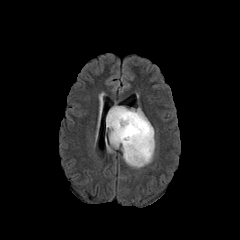
FLAIR MR image.
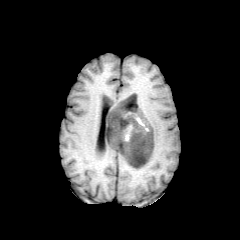
T1-weighted magnetic resonance.
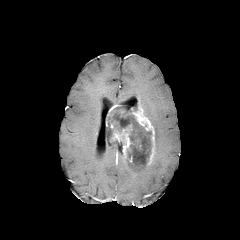
Post-contrast T1-weighted MRI.
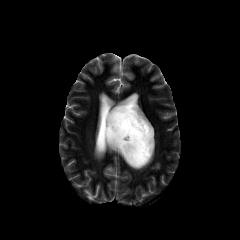
T2-weighted MR.
The non-enhancing tumor core appears at (106,105,152,168). 2 enhancing tumor regions are located at (132,107,154,164), (112,126,131,157). 2 edema regions are located at (122,153,138,168), (105,135,115,152).